Slice 129 of 836. CT image. Pelvis. 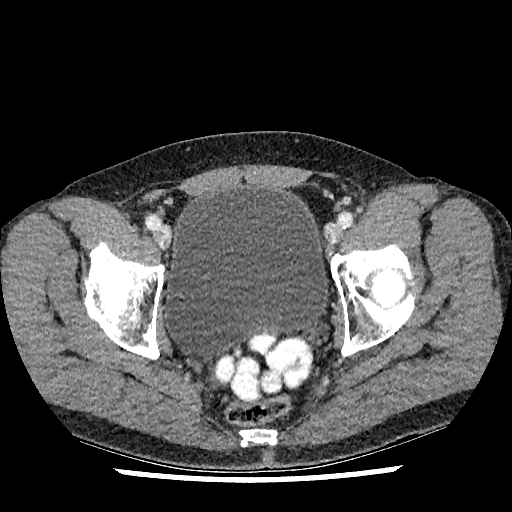 Urinary bladder = (left=164, top=186, right=328, bottom=356).